FLAIR magnetic resonance.
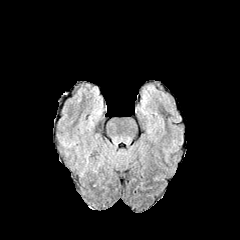
T1-weighted MR.
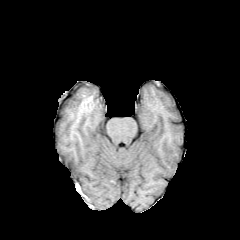
Post-contrast T1-weighted magnetic resonance.
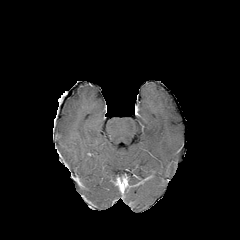
T2-weighted MR.
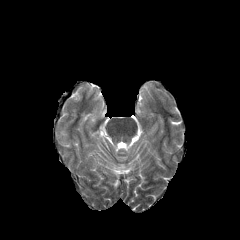
Brain
<segmentation>
  <edema><bbox>90, 149, 105, 173</bbox></edema>
</segmentation>